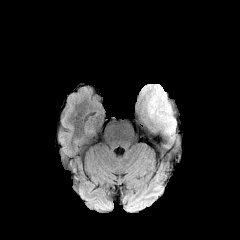
FLAIR MR image.
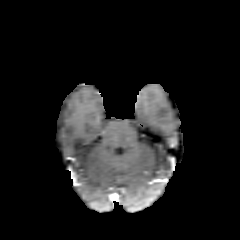
T1-weighted MRI of the same slice.
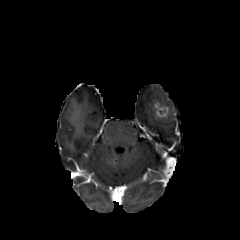
Post-contrast T1-weighted MR image of the same slice.
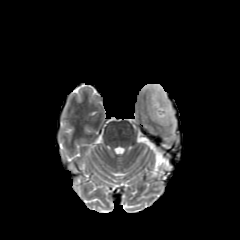
T2-weighted MRI.
Brain | 240x240 px
Annotated regions:
* enhancing tumor: {"x1": 154, "y1": 102, "x2": 168, "y2": 117}
* edema: {"x1": 147, "y1": 86, "x2": 176, "y2": 139}